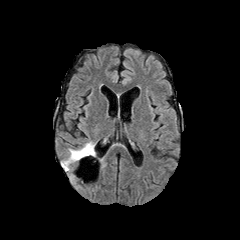
FLAIR MR image.
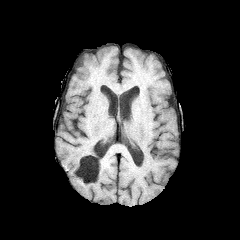
T1-weighted magnetic resonance.
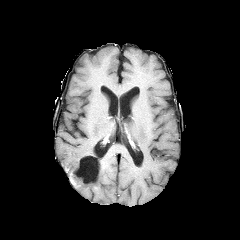
Post-contrast T1-weighted MRI of the same slice.
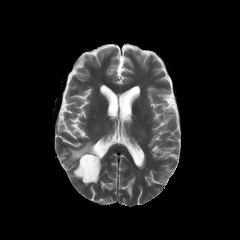
T2-weighted MR image.
Brain, 240x240
Edema = [61, 141, 96, 171].
Non-enhancing tumor core = [78, 144, 94, 161].